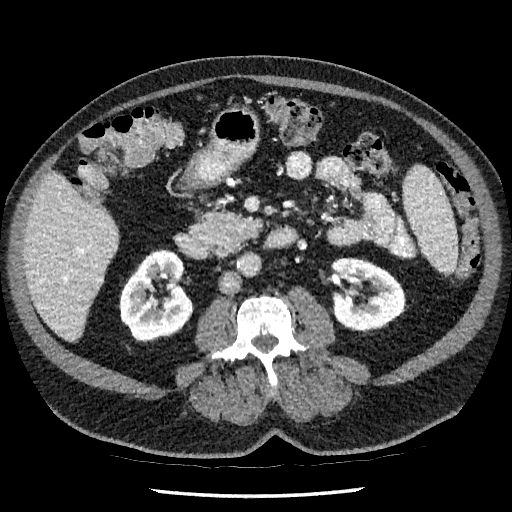
Abdomen; CT
Kidney — [120,251,191,339], [332,259,404,329].
Liver — [24,171,118,340].